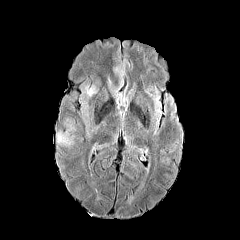
FLAIR MRI.
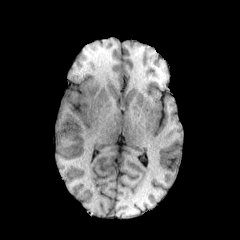
T1-weighted MRI of the same slice.
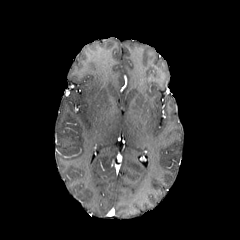
Post-contrast T1-weighted magnetic resonance.
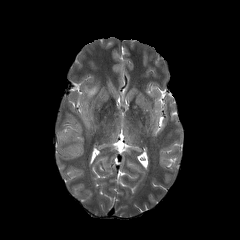
Same slice, T2-weighted MR image.
{
  "edema": [
    "(83,83,99,98)",
    "(57,130,73,145)"
  ]
}